Slice 66/120; Heart; 320x320 px; MRI

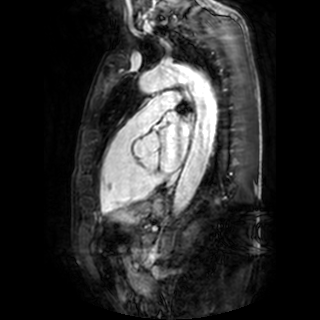

- left atrium: l=159, t=112, r=188, b=171